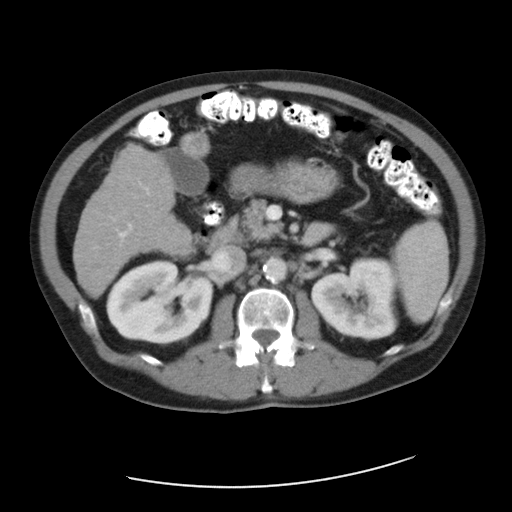
Computed tomography; Liver
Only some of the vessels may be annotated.
liver tumor: (left=183, top=135, right=207, bottom=155) | hepatic vessel: (left=144, top=187, right=148, bottom=193), (left=119, top=232, right=126, bottom=240), (left=129, top=224, right=131, bottom=229)